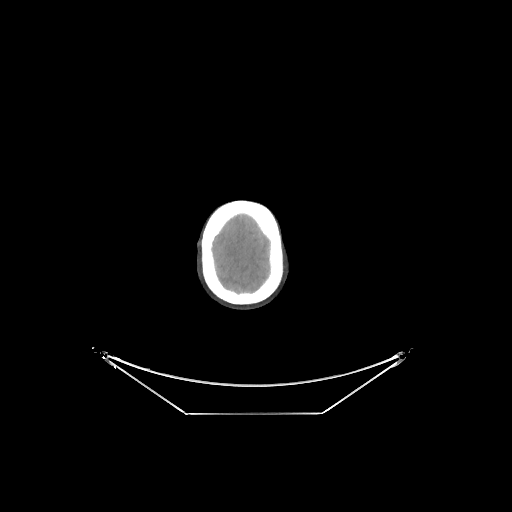

CT scan slice; 512x512

Brain at <bbox>212, 215, 269, 293</bbox>.